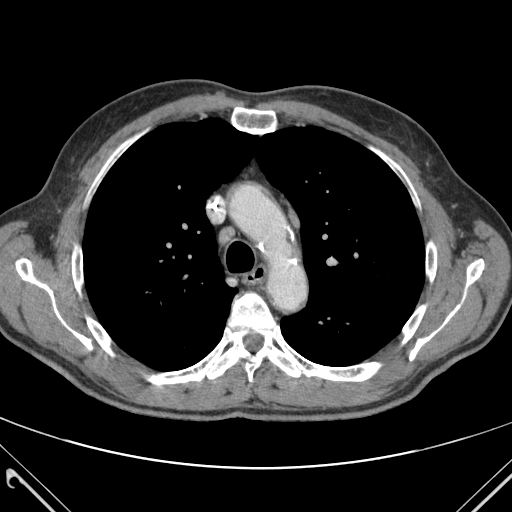

Computed tomography. lung:
  - rect(83, 118, 424, 370)
bone:
  - rect(402, 305, 425, 343)
  - rect(72, 247, 82, 292)
  - rect(231, 107, 277, 133)
  - rect(372, 148, 412, 189)
  - rect(148, 293, 380, 384)
  - rect(92, 135, 139, 187)
  - rect(426, 242, 436, 281)
  - rect(16, 259, 92, 349)
  - rect(87, 318, 112, 355)
  - rect(409, 259, 483, 360)